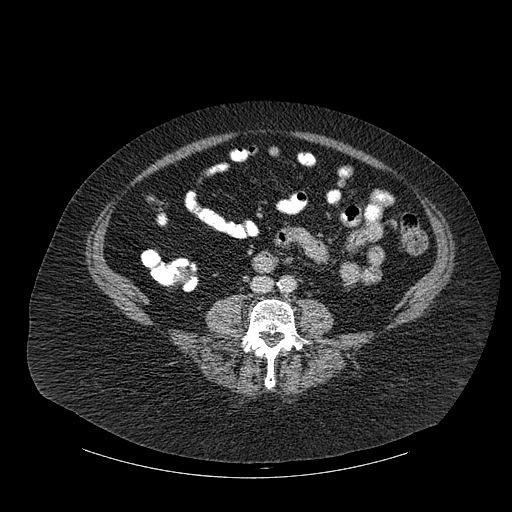
CT

The bone is bounded by x1=243 y1=299 x2=307 y2=388.